CT image 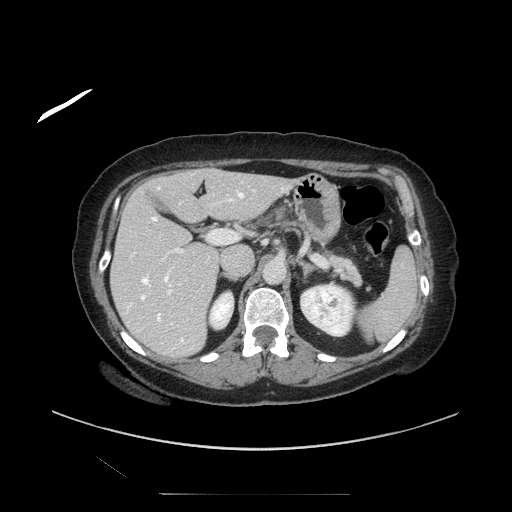 Pancreas = rect(322, 248, 360, 285); rect(264, 208, 287, 226).